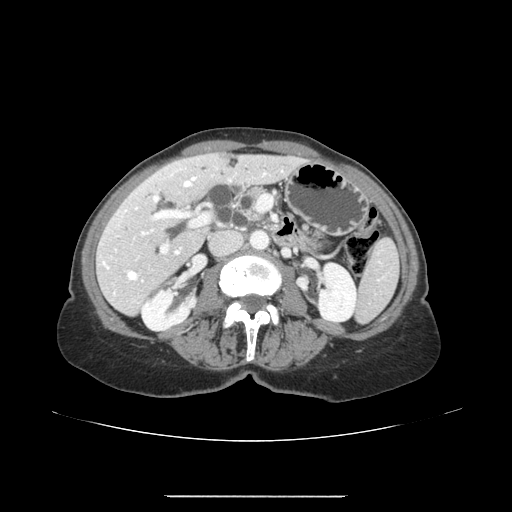 Image size 512x512. Abdomen. CT slice. pancreas: region(238, 188, 272, 220)